MRI

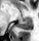
<segmentation>
  <posterior_hippocampus>box(17, 19, 32, 29)</posterior_hippocampus>
  <anterior_hippocampus>box(27, 17, 31, 18)</anterior_hippocampus>
</segmentation>